Slice 92 of 155
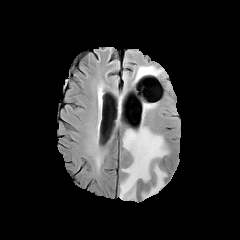
FLAIR MR image.
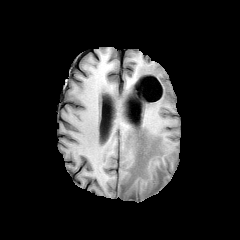
T1-weighted magnetic resonance.
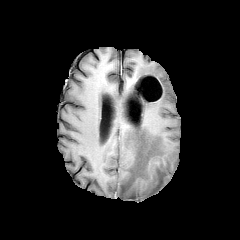
Post-contrast T1-weighted MRI.
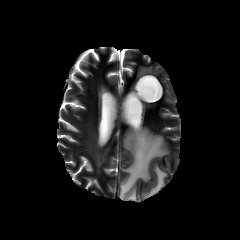
T2-weighted MR.
Edema: 142 164 165 197, 120 125 168 201, 136 66 159 77.